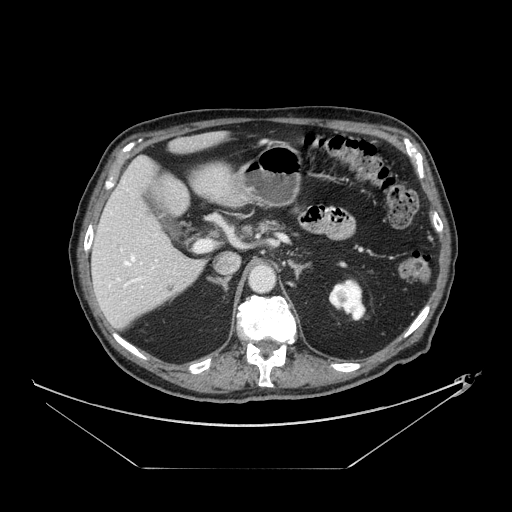 CT | 512x512 px
Pancreas at 258,222,283,230.